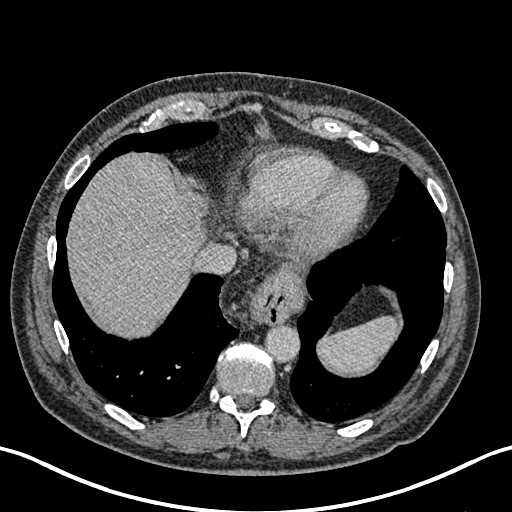

Computed tomography | Liver

- liver lesion: 181 195 207 227
- liver: 194 194 208 215, 68 152 205 335